Field of view 240 mm wide, 1.00 mm slice spacing; Slice index 74; Brain
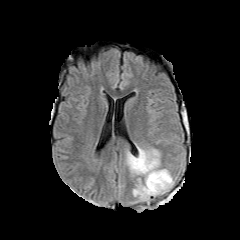
FLAIR MR image.
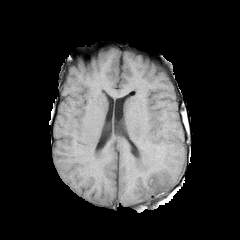
Same slice, T1-weighted magnetic resonance.
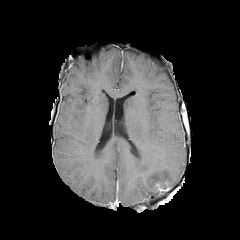
Post-contrast T1-weighted MR image.
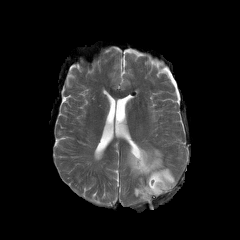
T2-weighted MR image.
Enhancing tumor = left=156, top=184, right=169, bottom=193.
Edema = left=126, top=143, right=175, bottom=201.